512x512 px | Liver | CT image 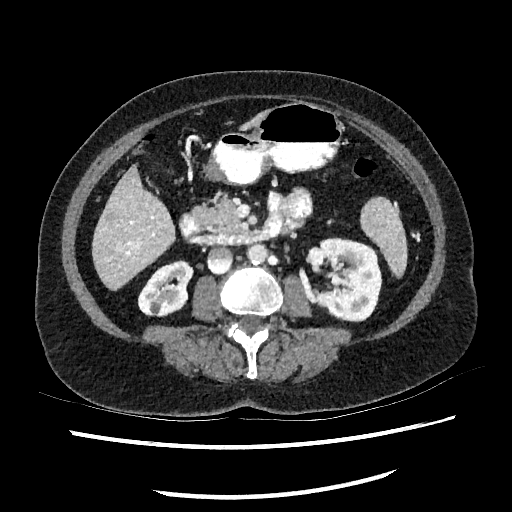 2 liver regions appear at region(92, 166, 173, 288); region(242, 112, 267, 129). 2 kidney regions are located at region(139, 262, 192, 315); region(309, 239, 380, 319).